Field of view 306x306 mm. Slice 33/333. CT slice. 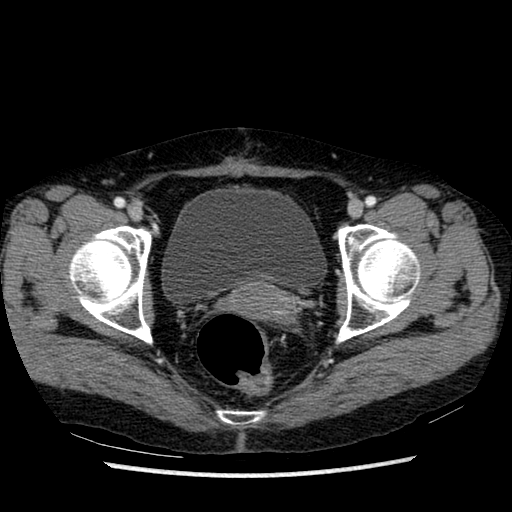
Urinary bladder at x1=161 y1=186 x2=326 y2=304.